Computed tomography. Image size 512x512. Slice 16 of 455.
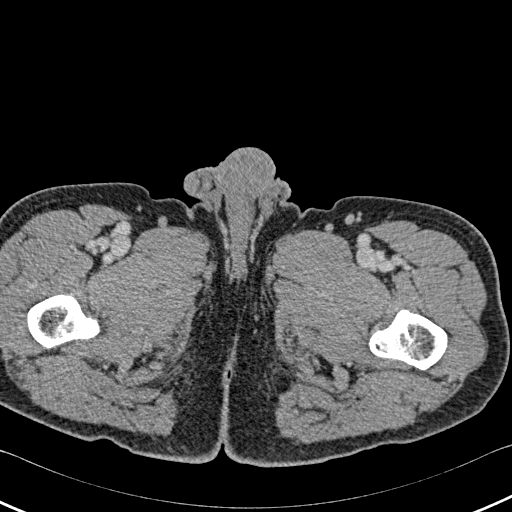

<segmentation>
  <bone>left=369, top=310, right=446, bottom=369; left=28, top=295, right=98, bottom=347</bone>
</segmentation>